512x512 px. CT image. Abdomen.

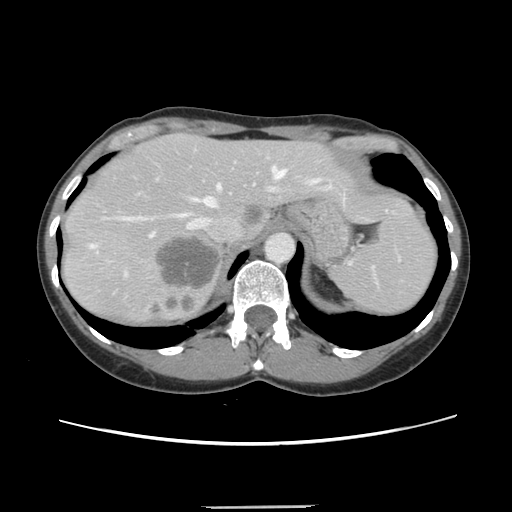 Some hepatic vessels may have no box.
11 hepatic vessel regions appear at (103, 217, 105, 218), (191, 196, 214, 206), (269, 188, 275, 190), (121, 217, 133, 219), (89, 244, 97, 252), (124, 272, 126, 275), (187, 218, 208, 228), (149, 232, 153, 237), (216, 183, 220, 189), (272, 167, 285, 178), (178, 214, 186, 215). 2 liver tumor regions appear at (246, 205, 263, 224), (156, 237, 219, 288).